FLAIR MR image.
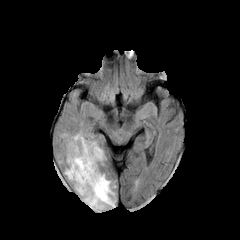
T1-weighted magnetic resonance.
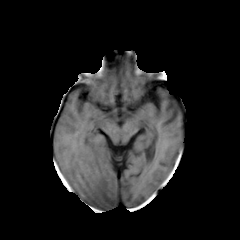
Post-contrast T1-weighted MR image.
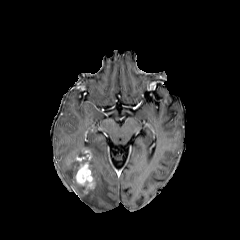
T2-weighted MR image.
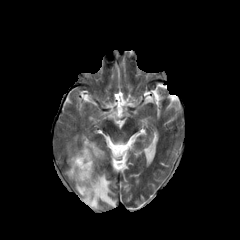
Edema = region(64, 134, 116, 210).
Enhancing tumor = region(74, 148, 95, 194).